CT scan slice. Field of view 500 mm wide, 2.50 mm slice spacing. Slice index 56.

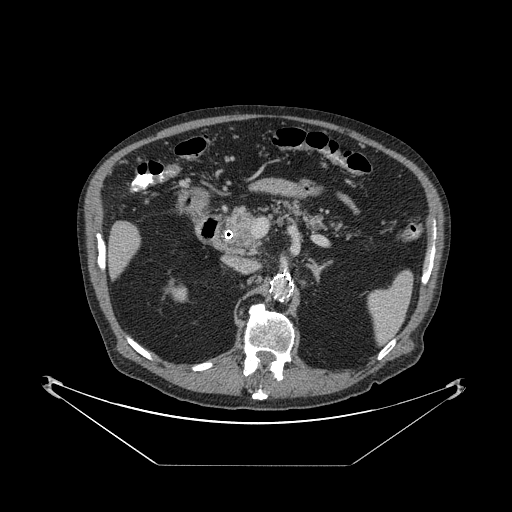 pancreatic tumor: region(230, 217, 252, 243) | pancreas: region(226, 207, 259, 251); region(262, 202, 340, 231)